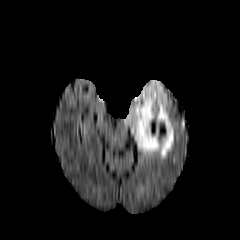
FLAIR MR.
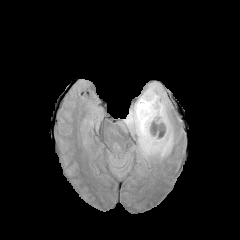
T1-weighted magnetic resonance.
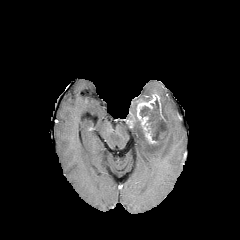
Post-contrast T1-weighted magnetic resonance.
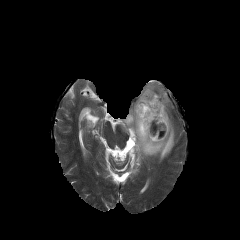
Same slice, T2-weighted magnetic resonance.
240x240 px; Brain
2 enhancing tumor regions appear at box=[124, 111, 134, 127]; box=[136, 92, 161, 143]. The edema is bounded by box=[121, 82, 173, 159].